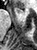 Medial temporal lobe. MRI slice.

anterior hippocampus: (x1=16, y1=8, x2=20, y2=12)